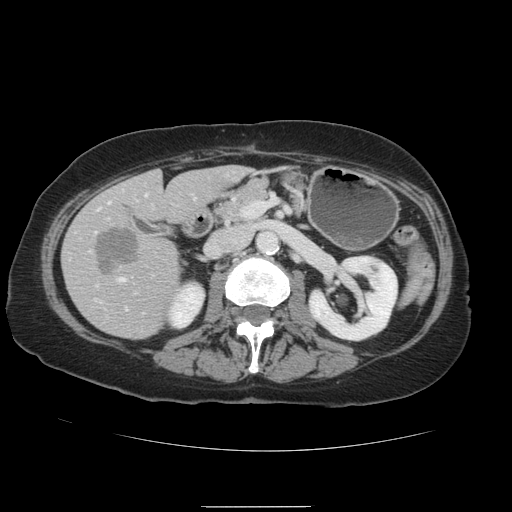 CT | 512x512 px
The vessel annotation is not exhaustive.
liver tumor: bbox=[97, 227, 137, 274] | hepatic vessel: bbox=[97, 209, 98, 210]; bbox=[118, 278, 123, 281]; bbox=[108, 201, 109, 203]; bbox=[145, 194, 146, 195]; bbox=[193, 197, 194, 198]